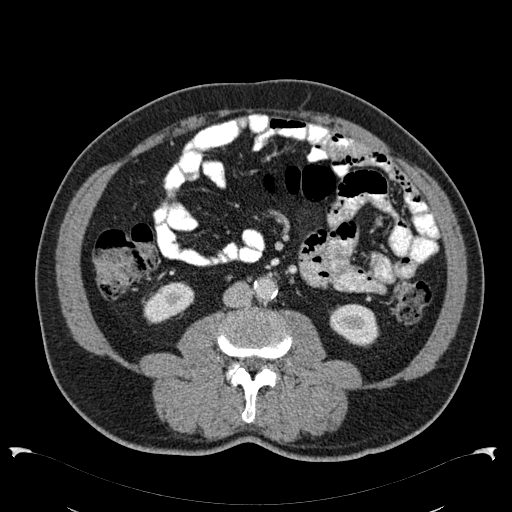

CT slice
<segmentation>
  <kidney>box=[330, 304, 378, 345]; box=[144, 283, 193, 323]</kidney>
</segmentation>